CT scan slice; Slice 137/174; Field of view 410x410 mm; 512x512 px
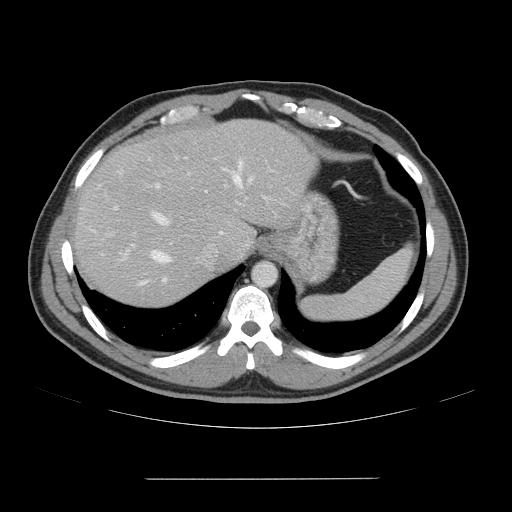

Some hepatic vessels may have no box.
<segmentation>
  <hepatic_vessel>{"x1": 108, "y1": 234, "x2": 110, "y2": 235}, {"x1": 140, "y1": 281, "x2": 146, "y2": 284}, {"x1": 249, "y1": 178, "x2": 251, "y2": 181}, {"x1": 114, "y1": 206, "x2": 117, "y2": 209}, {"x1": 118, "y1": 171, "x2": 122, "y2": 174}, {"x1": 268, "y1": 168, "x2": 272, "y2": 171}, {"x1": 121, "y1": 252, "x2": 127, "y2": 260}, {"x1": 132, "y1": 245, "x2": 133, "y2": 246}, {"x1": 220, "y1": 160, "x2": 242, "y2": 184}, {"x1": 153, "y1": 212, "x2": 167, "y2": 223}, {"x1": 155, "y1": 184, "x2": 158, "y2": 187}, {"x1": 163, "y1": 277, "x2": 165, "y2": 281}, {"x1": 225, "y1": 185, "x2": 226, "y2": 186}, {"x1": 264, "y1": 196, "x2": 268, "y2": 201}, {"x1": 151, "y1": 251, "x2": 170, "y2": 262}</hepatic_vessel>
</segmentation>